FLAIR MRI.
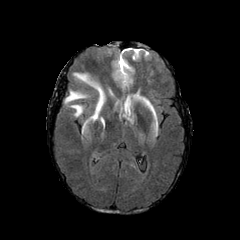
T1-weighted MR.
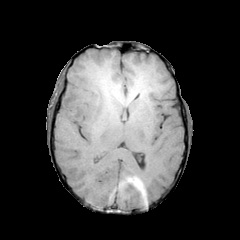
Post-contrast T1-weighted MR image.
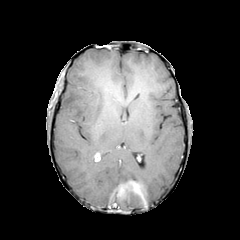
T2-weighted magnetic resonance.
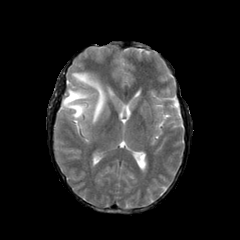
Segmented structures:
* edema: box(64, 84, 89, 117); box(72, 72, 105, 122)